Slice 101 of 195 | CT scan slice | Image width 375 mm
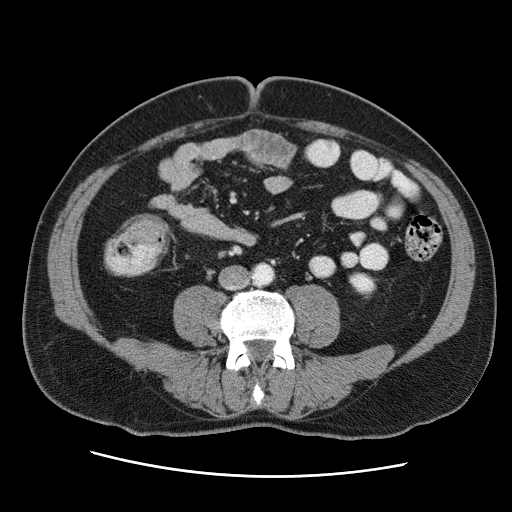

The colon tumor appears at 125,215,167,247.